CT scan slice, Slice 53 of 407, 512x512, Pelvis 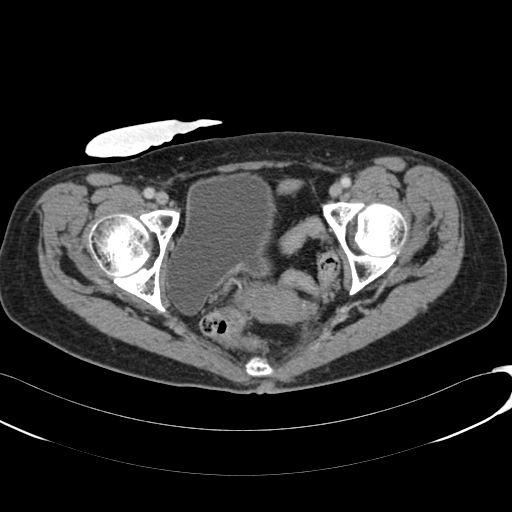 Segmented structures:
• urinary bladder: (164, 173, 276, 315)